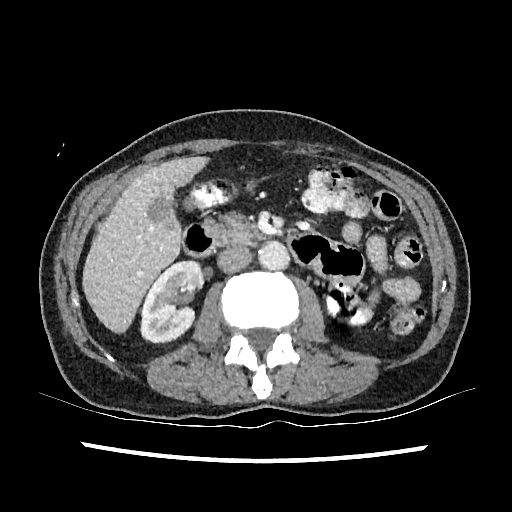

CT scan slice | 512x512 px
{"liver": ["[x1=85, y1=157, x2=206, y2=330]"], "kidney": ["[x1=141, y1=260, x2=203, y2=341]"], "focal_liver_lesion": ["[x1=147, y1=195, x2=172, y2=222]"]}